Abdomen. Slice 25/66. CT slice.
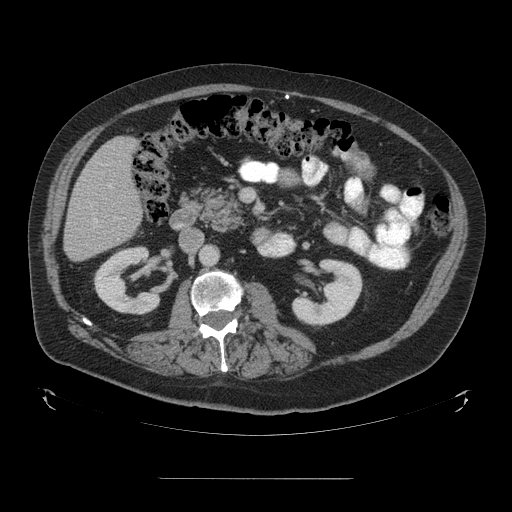 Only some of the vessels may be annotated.
4 hepatic vessel regions appear at left=88, top=200, right=92, bottom=208; left=107, top=184, right=113, bottom=189; left=113, top=216, right=124, bottom=219; left=91, top=212, right=100, bottom=230.